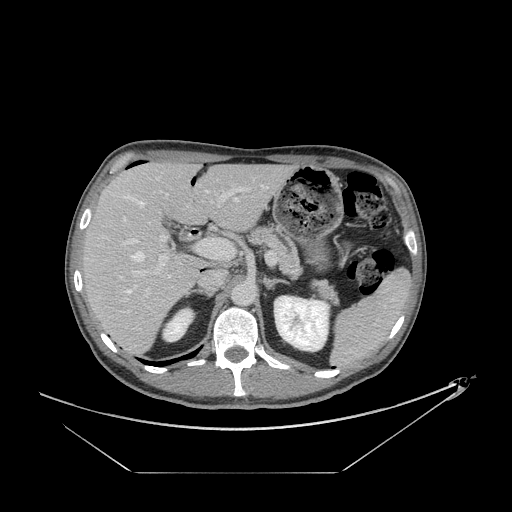
Computed tomography. 512x512 px. Pancreas at <bbox>250, 226, 300, 278</bbox>.